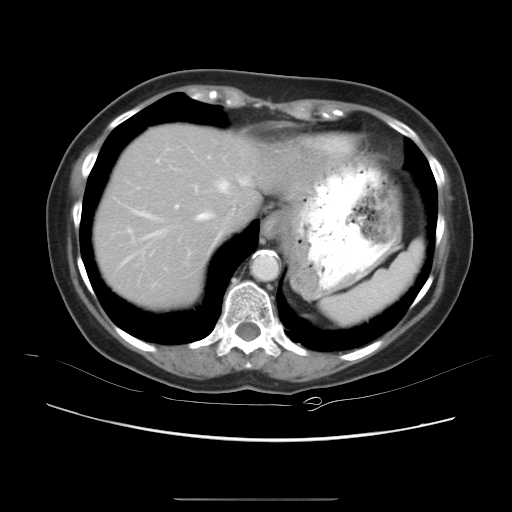

Abdomen. CT.

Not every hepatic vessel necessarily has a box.
Hepatic vessel: left=175, top=205, right=178, bottom=207; left=156, top=160, right=158, bottom=162; left=195, top=186, right=196, bottom=190; left=195, top=212, right=212, bottom=220; left=143, top=230, right=164, bottom=238; left=121, top=255, right=133, bottom=265; left=216, top=179, right=229, bottom=193; left=128, top=229, right=130, bottom=232; left=129, top=208, right=154, bottom=219; left=132, top=238, right=133, bottom=242; left=239, top=178, right=247, bottom=185.